Slice 423 of 761; CT
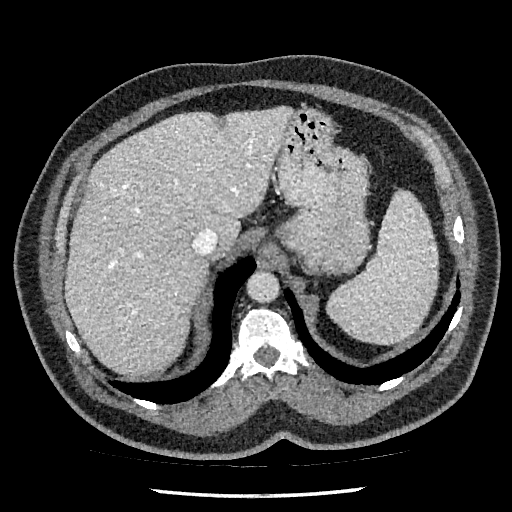
<segmentation>
  <liver_lesion>{"x1": 214, "y1": 118, "x2": 228, "y2": 129}</liver_lesion>
  <liver>{"x1": 65, "y1": 107, "x2": 291, "y2": 374}</liver>
</segmentation>